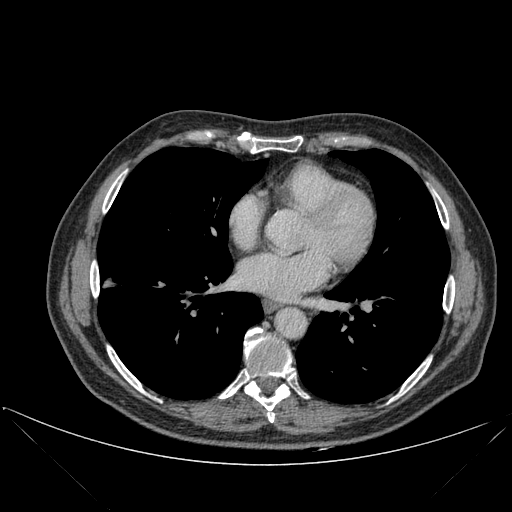

CT
Bone = [x1=251, y1=136, x2=302, y2=153], [x1=219, y1=328, x2=294, y2=398], [x1=390, y1=357, x2=431, y2=400], [x1=245, y1=381, x2=289, y2=422], [x1=433, y1=191, x2=448, y2=228], [x1=102, y1=175, x2=121, y2=212], [x1=107, y1=346, x2=145, y2=393], [x1=90, y1=261, x2=99, y2=297], [x1=443, y1=276, x2=454, y2=312].
Lung = [x1=97, y1=147, x2=267, y2=399], [x1=296, y1=149, x2=449, y2=403].